Slice 61/97, CT 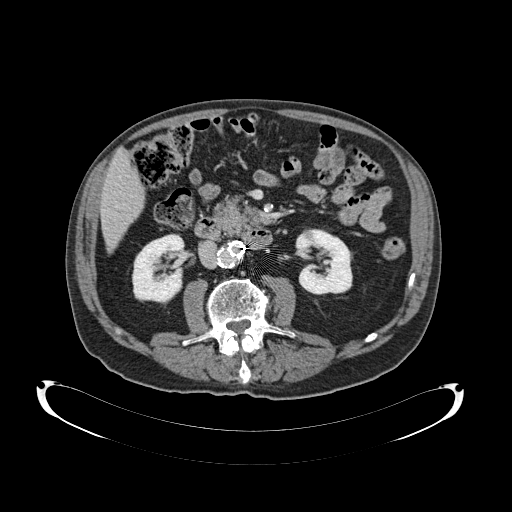 The pancreas is at 212,195,245,237.